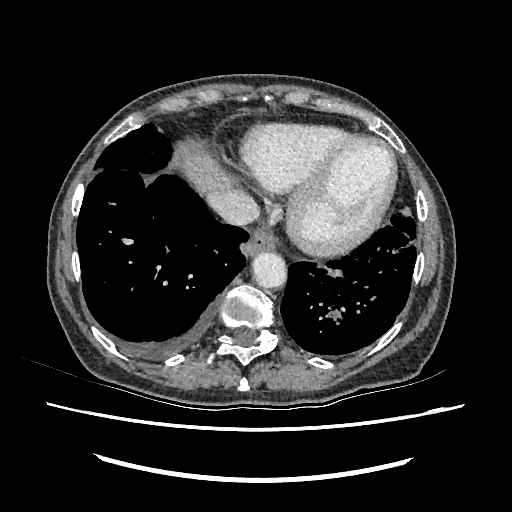

CT scan slice | 512x512
- liver: bbox=[183, 156, 231, 192]